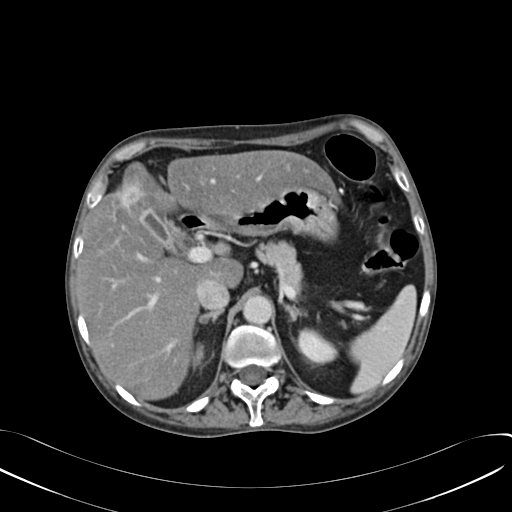 Liver | CT slice

Kidney: bounding box box=[300, 334, 331, 360].
Liver lesion: bounding box box=[120, 183, 142, 208].
Liver: bounding box box=[78, 150, 338, 399].